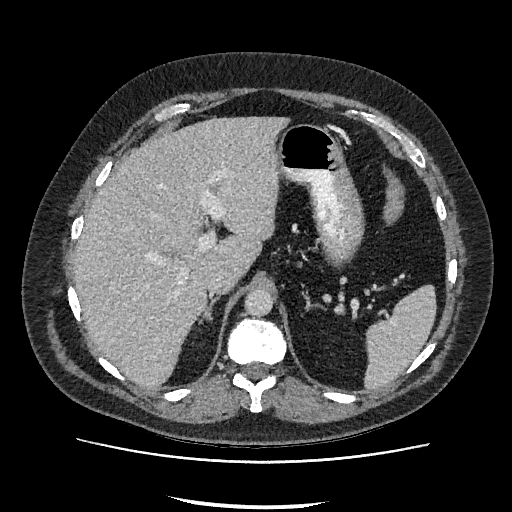
Computed tomography.

<segmentation>
  <liver>(75,118,284,387)</liver>
</segmentation>